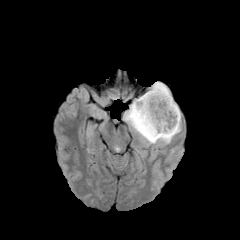
FLAIR MRI.
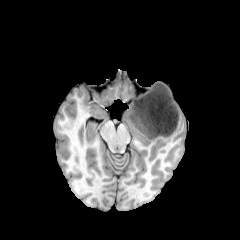
T1-weighted MR.
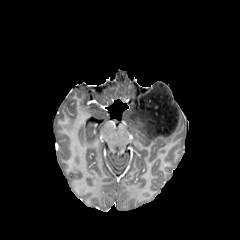
Same slice, post-contrast T1-weighted MRI.
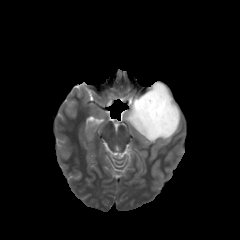
T2-weighted magnetic resonance.
Annotated regions:
* non-enhancing tumor core: [132,83,178,137]
* edema: [122,101,181,151], [153,82,171,96]